Slice index 44 | Abdomen | Image size 512x512 | CT image 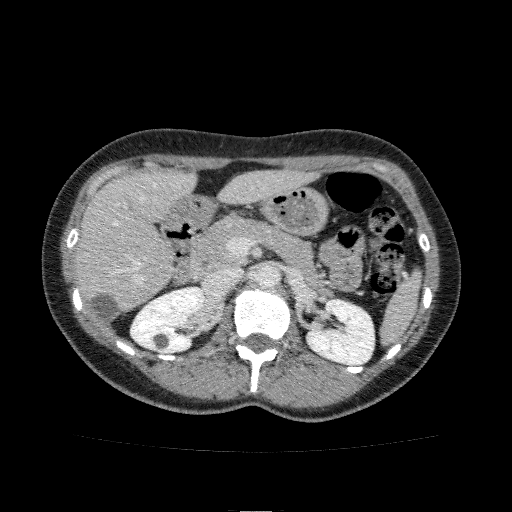

2 kidney regions are bounded by bbox(307, 300, 374, 364); bbox(130, 287, 204, 352). 2 liver regions are located at bbox(74, 170, 196, 312); bbox(218, 169, 318, 204).